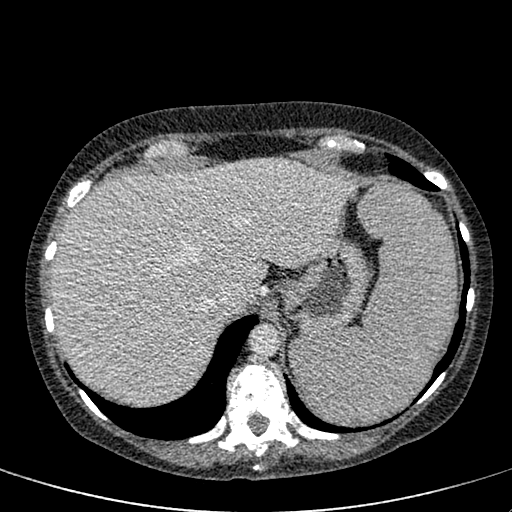
512x512 px; CT image; Liver
<segmentation>
  <liver>x1=54, y1=159, x2=354, y2=404</liver>
</segmentation>